Field of view 400x400 mm. CT image. Abdomen. 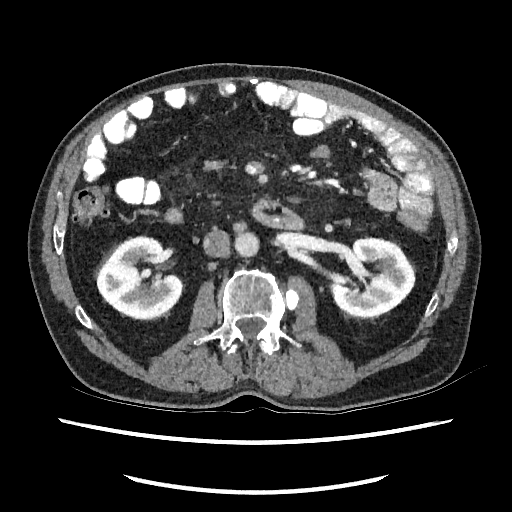

kidney: rect(96, 236, 182, 319); rect(330, 237, 414, 318)